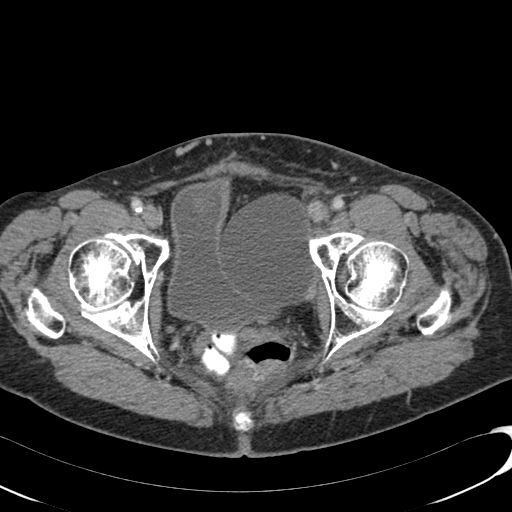

CT image; Image size 512x512
urinary_bladder:
  - [167,176,264,332]